FLAIR MRI.
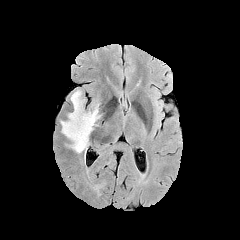
T1-weighted magnetic resonance.
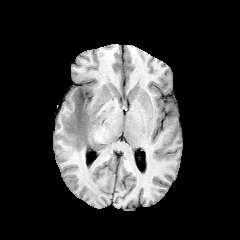
Post-contrast T1-weighted magnetic resonance.
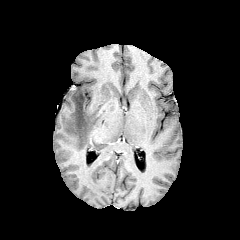
T2-weighted magnetic resonance.
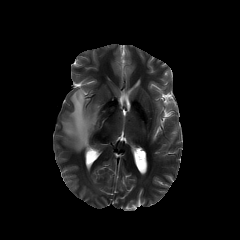
The edema is at [x1=60, y1=88, x2=100, y2=153]. The non-enhancing tumor core lies within [x1=76, y1=98, x2=82, y2=128].